Field of view 398x398 mm | CT | Slice 66/161 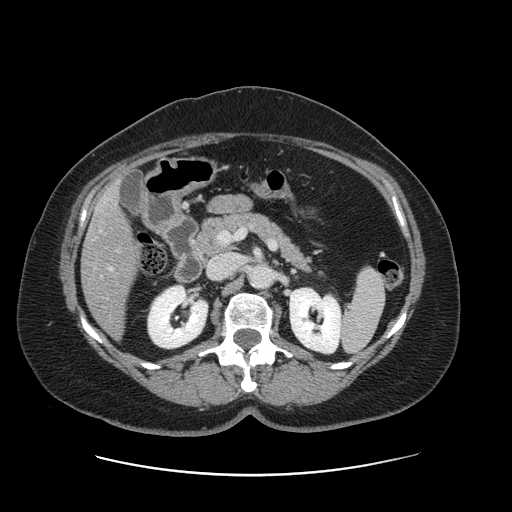

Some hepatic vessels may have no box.
<segmentation>
  <hepatic_vessel>[109,267,112,269]</hepatic_vessel>
</segmentation>